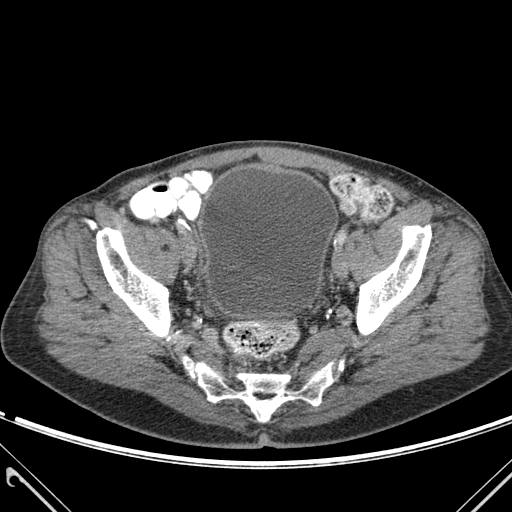
CT, Lower abdomen
3 bone regions are located at 357:225:431:334, 96:228:170:336, 183:356:333:421. The urinary bladder appears at 202:168:336:316.